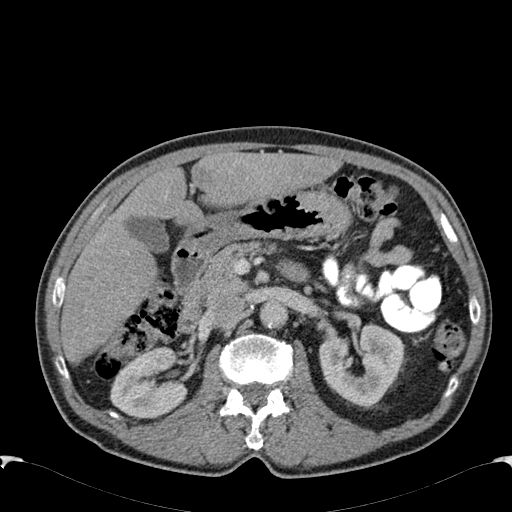
CT slice, Image size 512x512, Liver
{"liver": ["x1=191 y1=153 x2=340 y2=206", "x1=61 y1=167 x2=200 y2=363"], "kidney": ["x1=319 y1=325 x2=403 y2=406", "x1=111 y1=348 x2=186 y2=417"], "focal_liver_lesion": ["x1=196 y1=167 x2=212 y2=183"]}